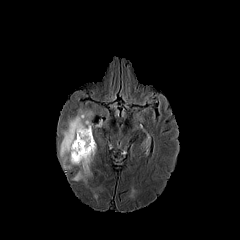
FLAIR MR.
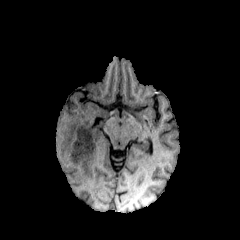
T1-weighted MR image.
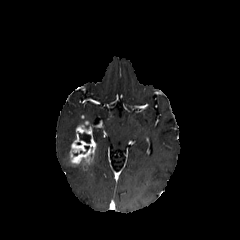
Post-contrast T1-weighted magnetic resonance.
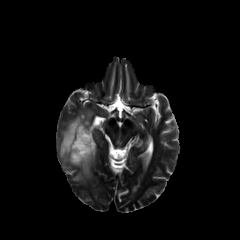
T2-weighted MRI.
Brain
Enhancing tumor — (69, 121, 96, 170).
Edema — (57, 107, 95, 182).
Non-enhancing tumor core — (79, 133, 91, 143).